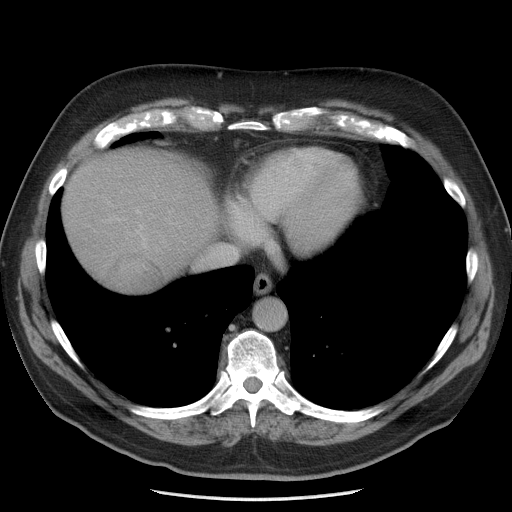

Computed tomography | 512x512 px | Abdomen

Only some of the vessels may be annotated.
Liver tumor at bbox=[106, 253, 164, 294].
Hepatic vessel at bbox=[136, 207, 140, 213]; bbox=[171, 223, 180, 227]; bbox=[105, 217, 126, 222]; bbox=[136, 225, 146, 244]; bbox=[195, 262, 229, 267].